CT slice, Slice 96/168
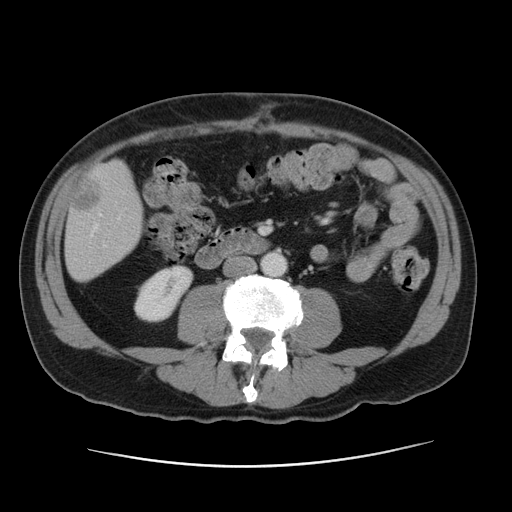
The kidney lies within (x1=135, y1=266, x2=191, y2=320). The hepatic lesion is located at (x1=71, y1=178, x2=102, y2=210). The liver is bounded by (x1=65, y1=163, x2=143, y2=279).